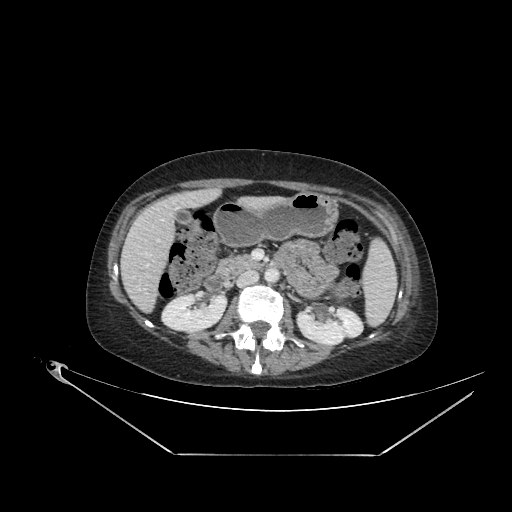
CT slice, 512x512

{
  "kidney": [
    "l=297, t=308, r=362, b=344",
    "l=162, t=294, r=226, b=331"
  ],
  "liver": [
    "l=119, t=188, r=218, b=311"
  ]
}